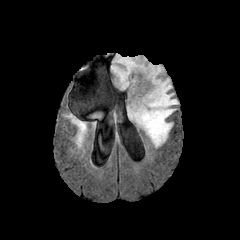
FLAIR magnetic resonance.
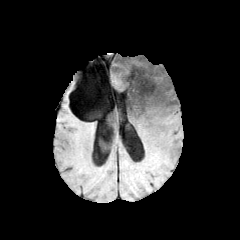
Same slice, T1-weighted magnetic resonance.
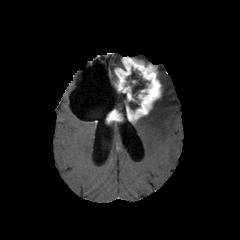
Post-contrast T1-weighted MR image.
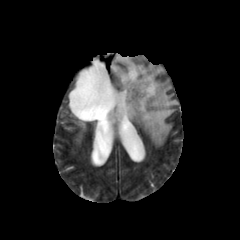
Same slice, T2-weighted MRI.
Brain
2 enhancing tumor regions are located at x1=110, y1=110, x2=119, y2=120; x1=114, y1=56, x2=161, y2=120. 2 non-enhancing tumor core regions appear at x1=126, y1=71, x2=146, y2=99; x1=123, y1=92, x2=139, y2=115. 3 edema regions are located at x1=90, y1=112, x2=101, y2=118; x1=134, y1=66, x2=178, y2=147; x1=111, y1=55, x2=122, y2=73.